CT image; Image width 378 mm; Image size 512x512
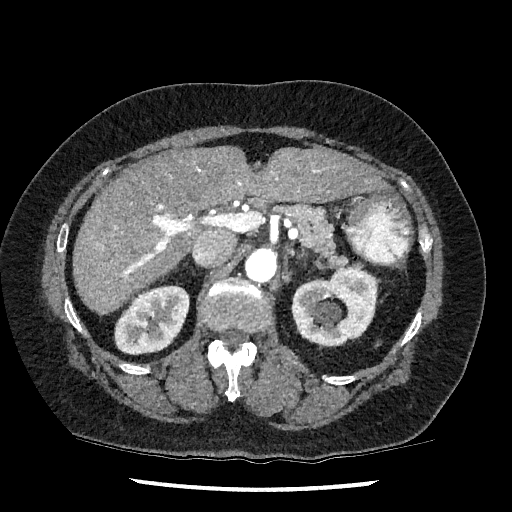
The liver is bounded by box(73, 146, 390, 314). 2 kidney regions are located at box(115, 286, 188, 354); box(292, 259, 376, 345).